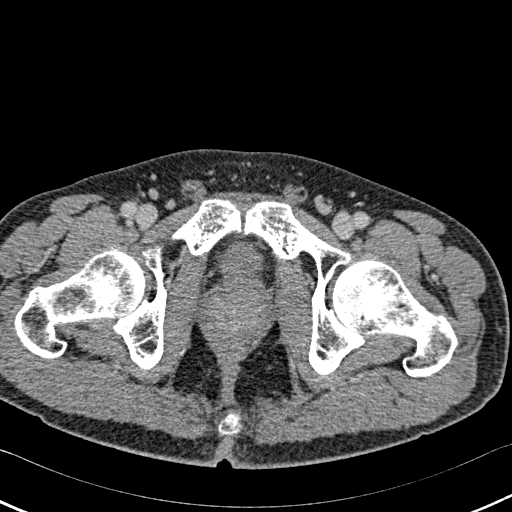
512x512 | CT
bone: (172, 199, 457, 376), (15, 249, 166, 368), (221, 413, 239, 433)